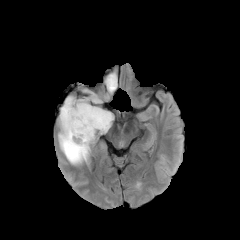
FLAIR magnetic resonance.
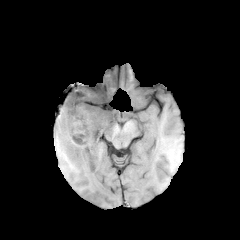
T1-weighted MRI of the same slice.
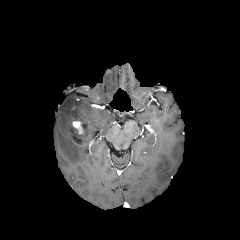
Post-contrast T1-weighted MR image.
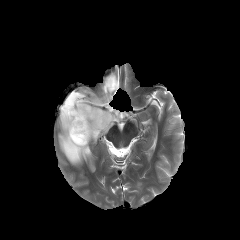
T2-weighted MR.
Image size 240x240
3 edema regions are bounded by [x1=105, y1=73, x2=117, y2=93], [x1=83, y1=90, x2=97, y2=98], [x1=58, y1=96, x2=114, y2=164]. 2 non-enhancing tumor core regions appear at [x1=68, y1=96, x2=79, y2=104], [x1=70, y1=93, x2=101, y2=144]. The enhancing tumor appears at [x1=72, y1=120, x2=83, y2=133].